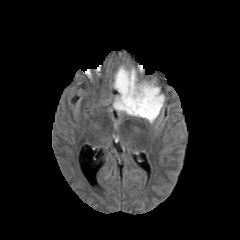
FLAIR magnetic resonance.
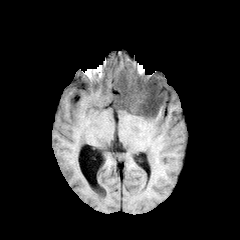
T1-weighted MRI.
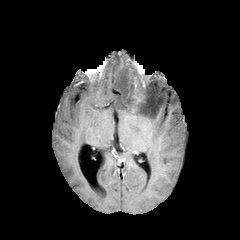
Same slice, post-contrast T1-weighted MRI.
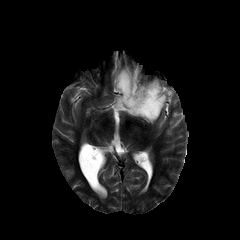
T2-weighted MRI.
240x240 px
2 non-enhancing tumor core regions are located at x1=146 y1=88 x2=161 y2=105, x1=129 y1=82 x2=145 y2=113. The edema lies within x1=111 y1=64 x2=167 y2=126.